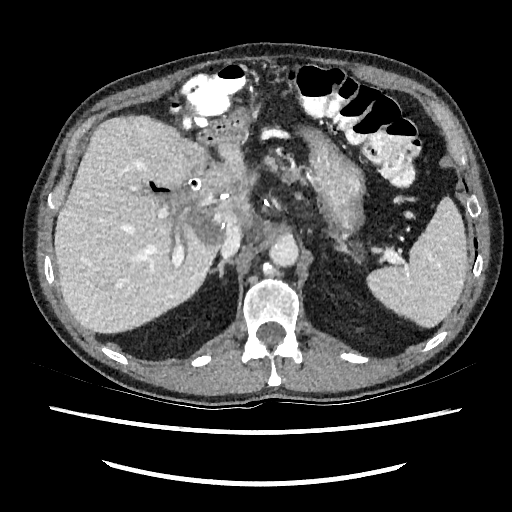

Abdomen, CT scan slice
Liver — 218:143:257:190, 189:178:200:189, 54:116:219:332.
Hepatic lesion — 157:151:252:244.